Slice 86/120. Field of view 330 mm wide, 1.50 mm slice spacing. CT. 512x512 px. 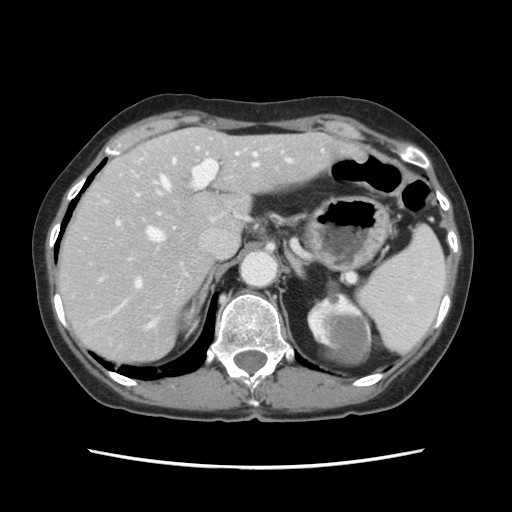

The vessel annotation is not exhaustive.
{"hepatic_vessel": ["[x1=253, y1=153, x2=256, y2=156]", "[x1=116, y1=221, x2=119, y2=224]", "[x1=253, y1=163, x2=257, y2=166]", "[x1=161, y1=177, x2=169, y2=188]", "[x1=236, y1=153, x2=238, y2=154]", "[x1=172, y1=159, x2=175, y2=163]", "[x1=192, y1=159, x2=216, y2=187]", "[x1=196, y1=147, x2=198, y2=149]", "[x1=148, y1=228, x2=163, y2=240]", "[x1=286, y1=159, x2=290, y2=162]", "[x1=135, y1=279, x2=140, y2=287]"]}